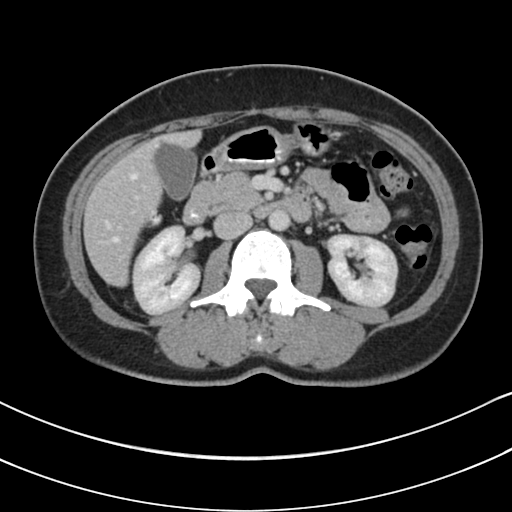

512x512 px. CT image.

Pancreas = box(200, 168, 263, 217).